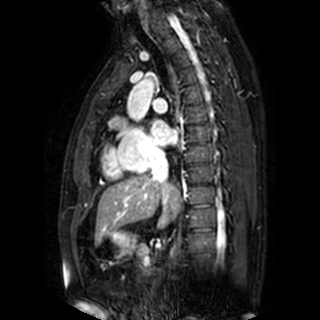

MR image, Heart
left atrium: x1=150, y1=120, x2=177, y2=145